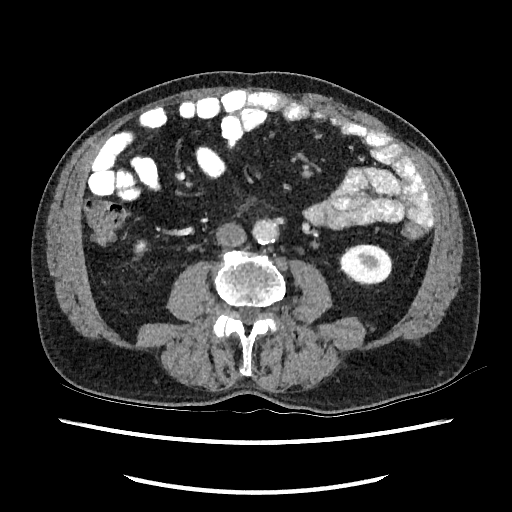

Abdomen, 512x512, CT
Annotated regions:
* kidney: 136, 241, 145, 252; 340, 245, 391, 284